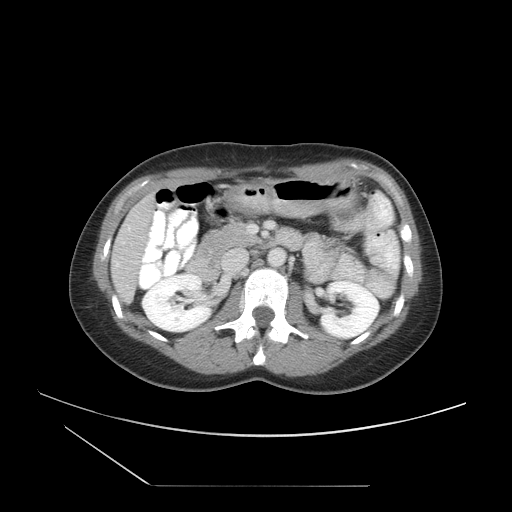 Computed tomography
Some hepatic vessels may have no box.
Hepatic vessel at l=139, t=280, r=140, b=283; l=116, t=263, r=118, b=265; l=149, t=232, r=150, b=238; l=126, t=224, r=129, b=229; l=153, t=212, r=156, b=220.